CT scan slice, 512x512 px

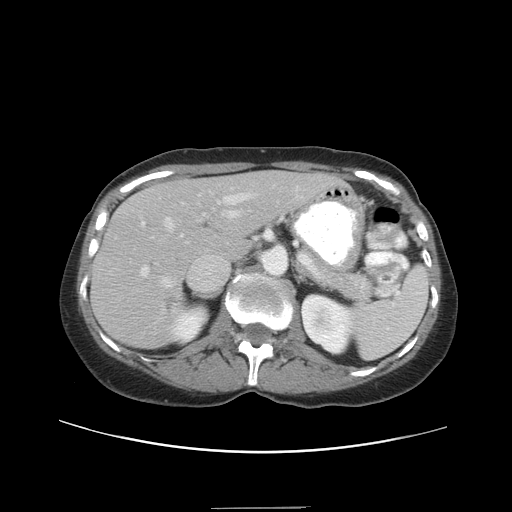
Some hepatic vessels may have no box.
hepatic_vessel:
  - (203,213,205,215)
  - (141,266,148,275)
  - (162,277,171,286)
  - (181,234,183,236)
  - (222,211,239,218)
  - (142,221,144,226)
  - (217,201,220,203)
  - (166,218,173,230)
  - (223,193,252,204)